CT. 512x512. 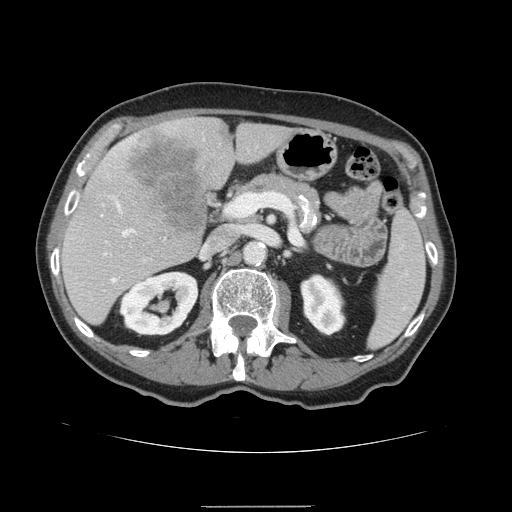

Annotated regions:
* spleen: {"x1": 370, "y1": 212, "x2": 424, "y2": 346}